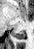 34x49, MRI, Medial temporal lobe
Posterior hippocampus at 12:32:25:39.